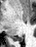

Magnetic resonance
Posterior hippocampus: x1=11, y1=36, x2=23, y2=42.